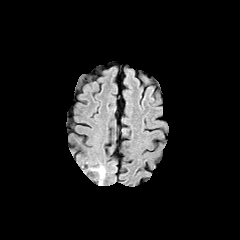
FLAIR magnetic resonance.
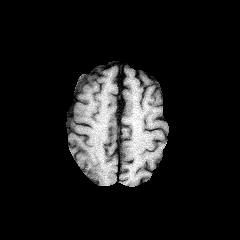
T1-weighted MR image.
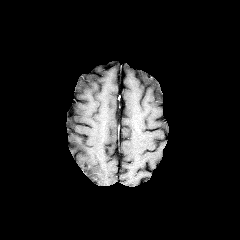
Same slice, post-contrast T1-weighted MR.
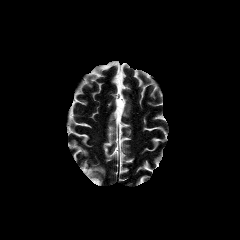
Same slice, T2-weighted MR image.
Brain
The edema is bounded by box=[87, 160, 105, 184].